Head
FLAIR MR.
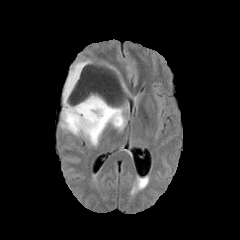
T1-weighted MR.
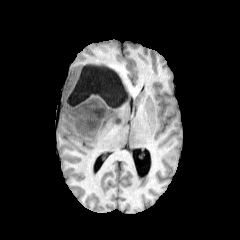
Post-contrast T1-weighted magnetic resonance.
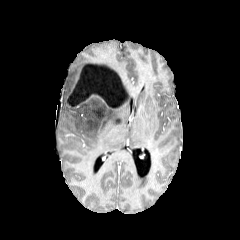
T2-weighted magnetic resonance.
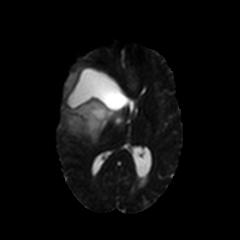
{
  "non-enhancing_tumor_core": [
    "region(71, 70, 123, 129)"
  ],
  "edema": [
    "region(60, 58, 129, 145)",
    "region(82, 98, 104, 118)"
  ]
}